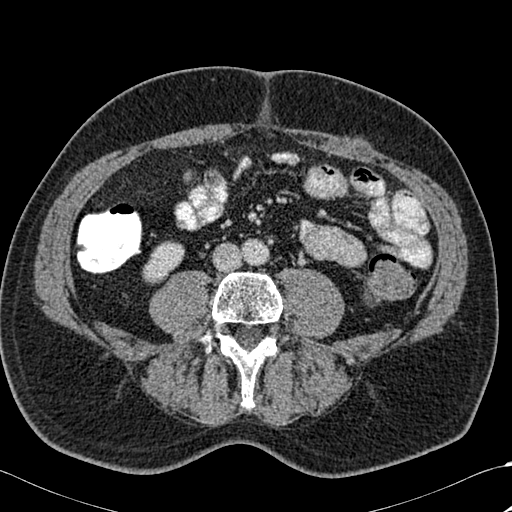

Abdomen. CT.

Segmented structures:
* bone: (201,332,211,342), (211,272,283,408)
* kidney: (145,244,183,277)